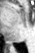

Medial temporal lobe, MR image
Posterior hippocampus: [6, 42, 12, 46].